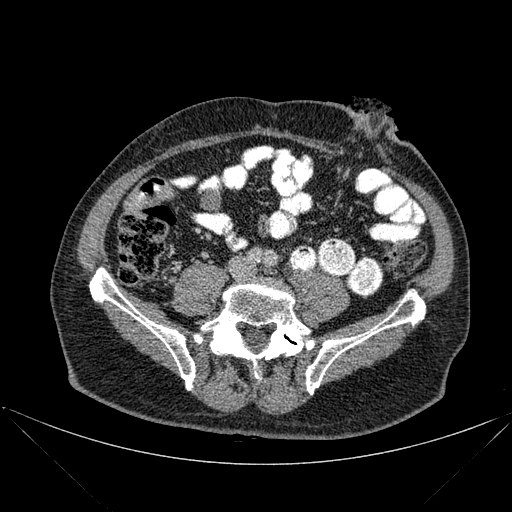

Computed tomography, 512x512
bone:
  - box(306, 290, 425, 394)
  - box(194, 283, 314, 368)
  - box(89, 268, 195, 389)